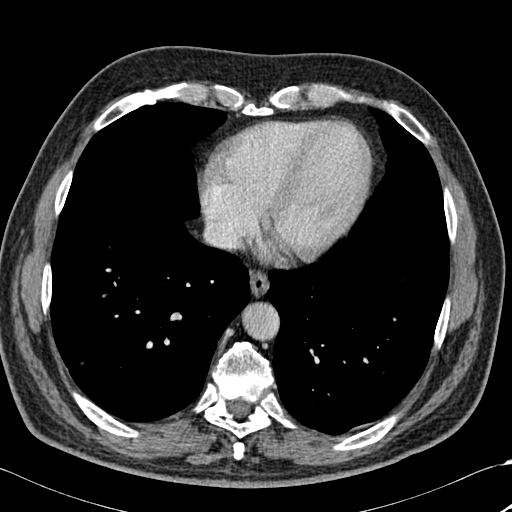 512x512 px | Chest | Computed tomography
Annotated regions:
• bone: 196 342 293 437, 230 90 242 105, 74 393 137 436, 233 442 243 459, 334 417 395 450, 41 266 51 309, 243 104 272 115, 444 190 456 239, 434 301 449 345, 94 84 188 129, 385 104 429 142, 270 87 294 107, 55 173 71 213
• lung: 266 107 449 434, 50 102 250 422